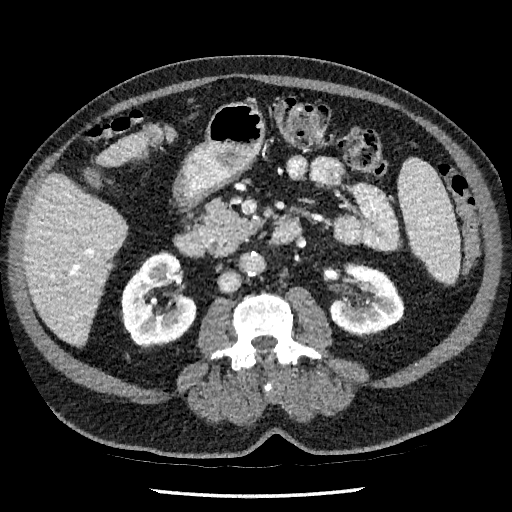
Computed tomography
liver:
  - x1=97, y1=134, x2=145, y2=166
  - x1=24, y1=175, x2=126, y2=346
kidney:
  - x1=122, y1=253, x2=195, y2=344
  - x1=331, y1=266, x2=403, y2=333